CT scan slice
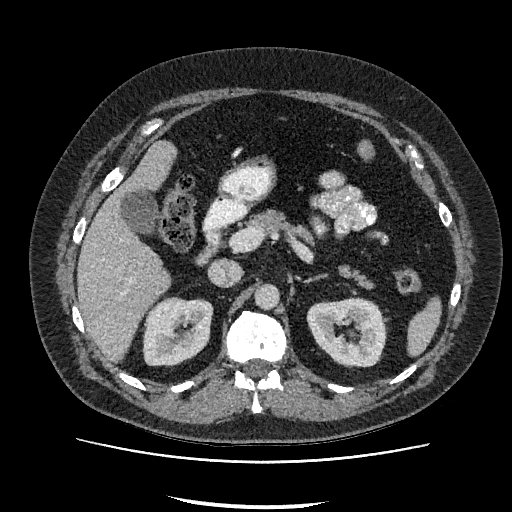 Kidney: bounding box [x1=144, y1=300, x2=211, y2=364], [x1=308, y1=299, x2=384, y2=365].
Liver: bounding box [x1=78, y1=140, x2=175, y2=362].